Computed tomography | Image size 512x512 | Abdomen

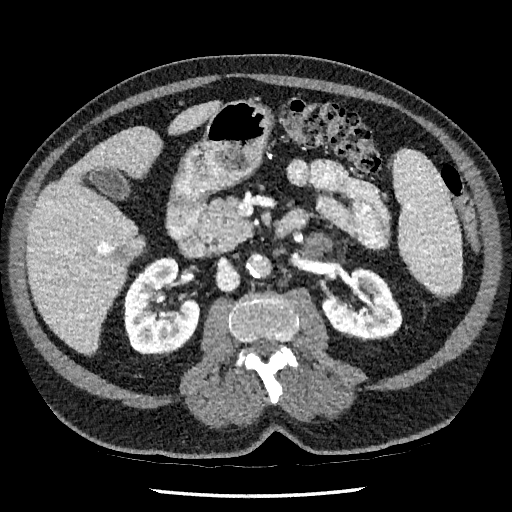
<segmentation>
  <kidney>l=125, t=259, r=199, b=352; l=323, t=270, r=401, b=337</kidney>
  <liver_lesion>l=114, t=251, r=124, b=260</liver_lesion>
  <liver>l=26, t=127, r=161, b=354; l=170, t=102, r=219, b=133</liver>
</segmentation>